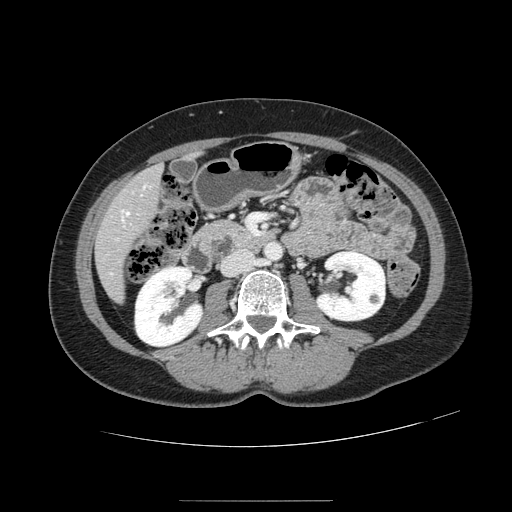
CT slice; Abdomen
Annotated regions:
• pancreatic tumor: 212, 236, 233, 257
• pancreas: 193, 219, 264, 267